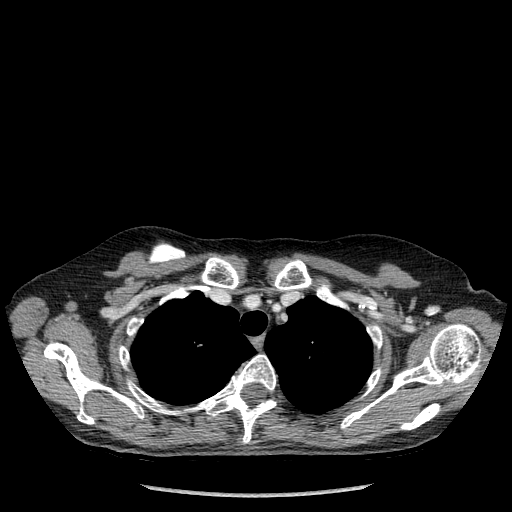 Computed tomography; 512x512

Lung — left=130, top=290, right=267, bottom=405; left=264, top=296, right=372, bottom=413.
Bone — left=127, top=317, right=143, bottom=335; left=317, top=283, right=345, bottom=308; left=341, top=324, right=481, bottom=429; left=118, top=346, right=129, bottom=368; left=43, top=342, right=181, bottom=424; left=367, top=325, right=382, bottom=348; left=274, top=259, right=311, bottom=292; left=363, top=367, right=381, bottom=395; left=183, top=354, right=276, bottom=443; left=201, top=256, right=239, bottom=291; left=159, top=285, right=188, bottom=304; left=400, top=403, right=440, bottom=429.